Slice 44 of 97 | CT scan slice

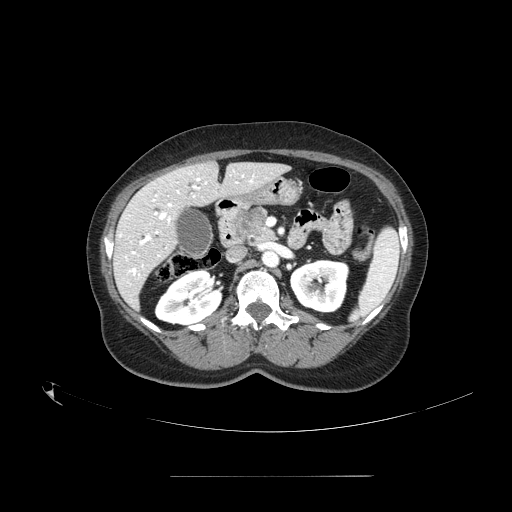 {
  "pancreatic_tumor": [
    "x1=239 y1=209 x2=263 y2=236"
  ],
  "pancreas": [
    "x1=235 y1=206 x2=275 y2=242"
  ]
}